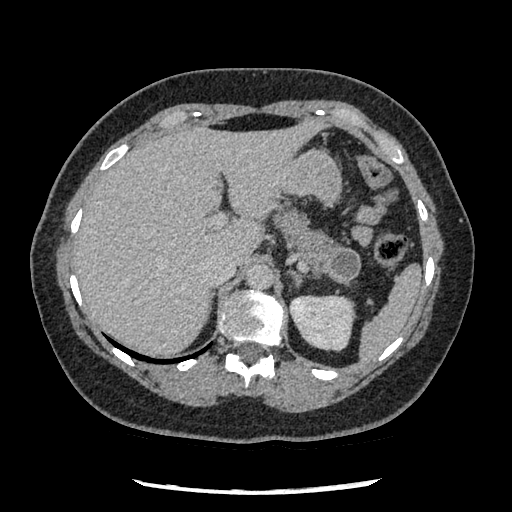
CT slice
Pancreatic tumor: bounding box x1=325 y1=248 x2=361 y2=281.
Pancreas: bounding box x1=275 y1=204 x2=345 y2=279, x1=335 y1=275 x2=358 y2=284.